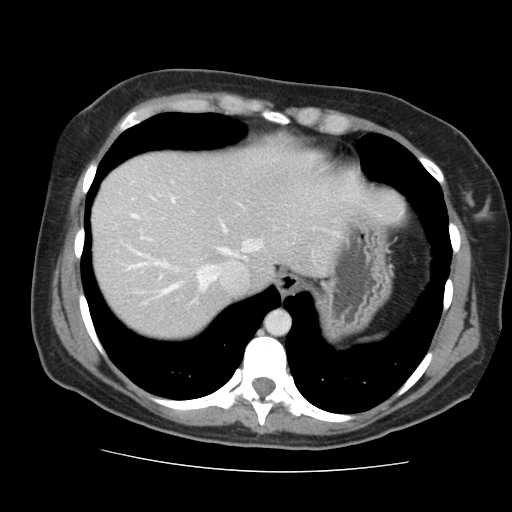

CT scan slice. Image size 512x512. Liver. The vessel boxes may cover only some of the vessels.
5 hepatic vessel regions are located at x1=161 y1=285 x2=177 y2=293, x1=209 y1=267 x2=213 y2=268, x1=196 y1=272 x2=215 y2=288, x1=243 y1=243 x2=257 y2=251, x1=131 y1=264 x2=144 y2=267.